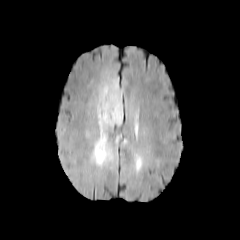
FLAIR magnetic resonance.
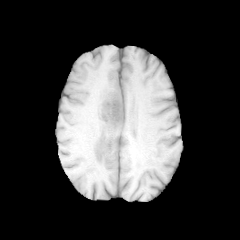
T1-weighted MRI.
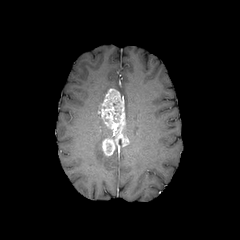
Post-contrast T1-weighted MRI of the same slice.
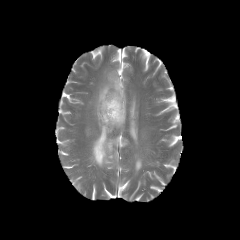
Same slice, T2-weighted MR image.
240x240. Brain.
Annotated regions:
* edema: l=136, t=159, r=142, b=172; l=92, t=112, r=111, b=166; l=97, t=80, r=121, b=108
* enhancing tumor: l=98, t=88, r=130, b=155